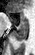
MR image, Medial temporal lobe

Annotated regions:
• posterior hippocampus: <bbox>13, 23, 28, 40</bbox>
• anterior hippocampus: <bbox>8, 14, 12, 21</bbox>, <bbox>20, 13, 28, 22</bbox>